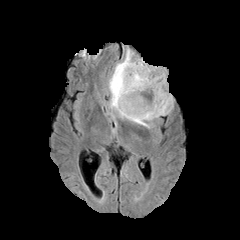
FLAIR MR image.
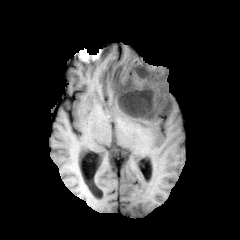
T1-weighted MR image.
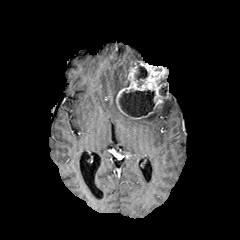
Post-contrast T1-weighted magnetic resonance of the same slice.
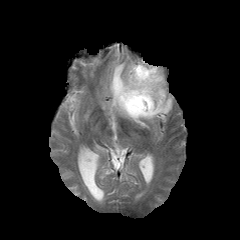
T2-weighted MR image.
<segmentation>
  <edema>(108, 49, 139, 115), (121, 94, 172, 128)</edema>
  <non-enhancing_tumor_core>(119, 90, 154, 116), (159, 85, 166, 96), (135, 65, 147, 85)</non-enhancing_tumor_core>
  <enhancing_tumor>(116, 61, 169, 119)</enhancing_tumor>
</segmentation>